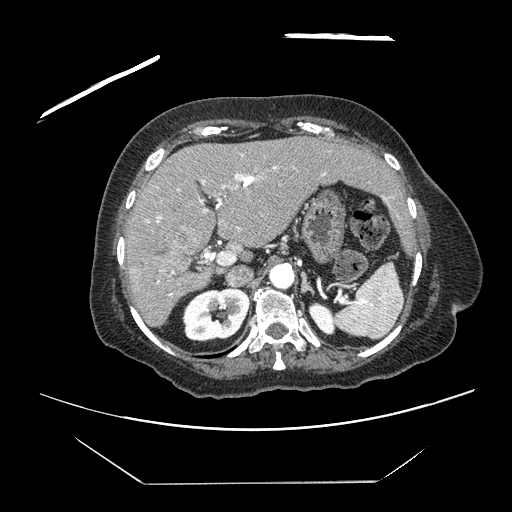

CT

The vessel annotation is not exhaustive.
4 hepatic vessel regions appear at 219,200,220,202; 235,174,244,179; 218,252,234,264; 157,217,160,220. The liver tumor is at 176,227,200,251.